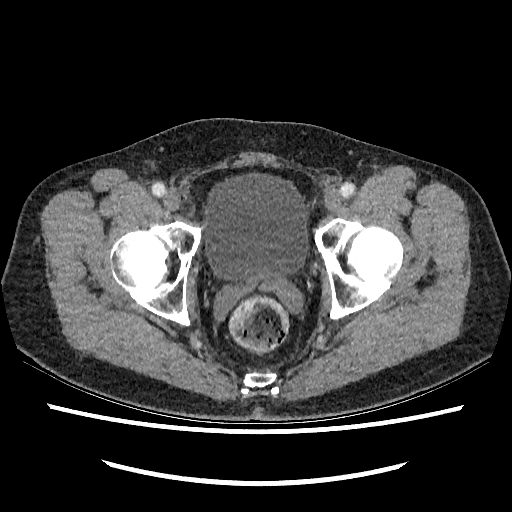

CT slice | Pelvis

Urinary bladder = 201,172,309,280.